Slice 44 of 107 | CT scan slice

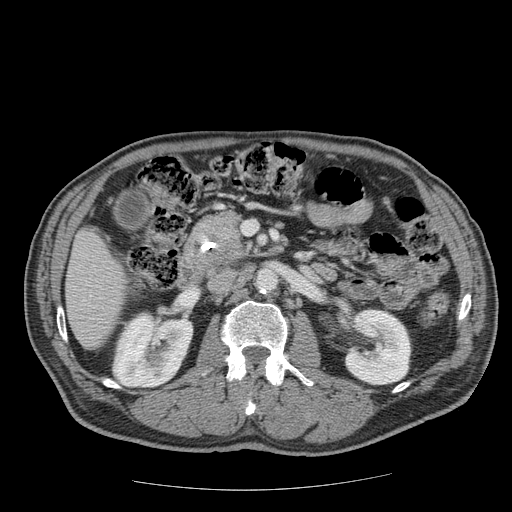

Pancreatic tumor: bounding box 182,213,245,269.
Pancreas: bounding box 187,208,250,270.